FLAIR magnetic resonance.
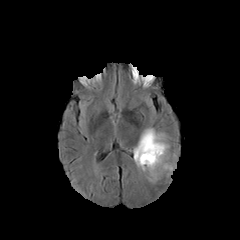
T1-weighted MR.
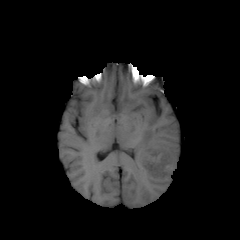
Post-contrast T1-weighted MR.
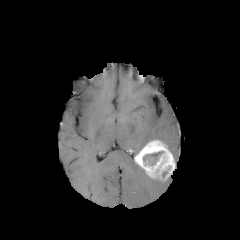
T2-weighted MRI.
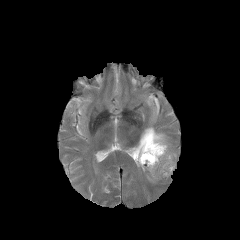
* enhancing tumor: l=134, t=139, r=176, b=180
* edema: l=131, t=125, r=171, b=153